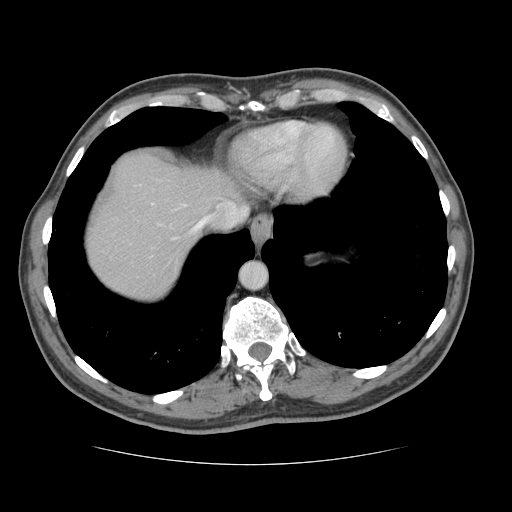

CT image | Abdomen
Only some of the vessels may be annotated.
hepatic_vessel:
  - 192 217 206 231
  - 173 237 176 238